FLAIR magnetic resonance.
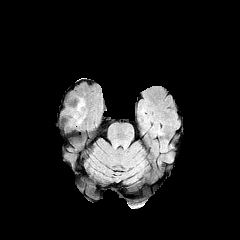
T1-weighted magnetic resonance.
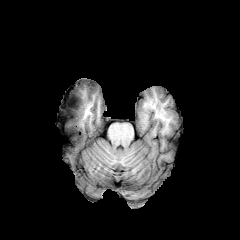
Post-contrast T1-weighted magnetic resonance.
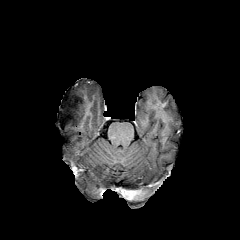
T2-weighted MRI.
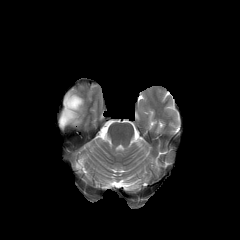
240x240. Brain.
Findings:
- edema: (72, 112, 82, 125)
- non-enhancing tumor core: (64, 99, 81, 123)